Field of view 400 mm wide, 1.37 mm slice spacing | MR image | Slice 56/110

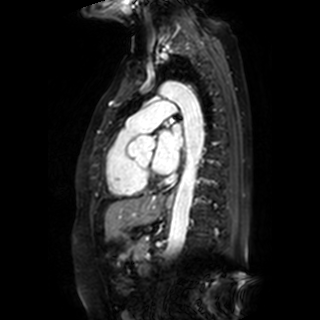 Left atrium at (153,124,182,174).